Slice 13 of 29 | MR

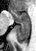
Posterior hippocampus: bounding box bbox=[15, 23, 30, 43].
Anterior hippocampus: bounding box bbox=[9, 9, 29, 22].